Slice index 72; Brain; Image size 240x240; Field of view 240 mm wide, 1.00 mm slice spacing
FLAIR MR image.
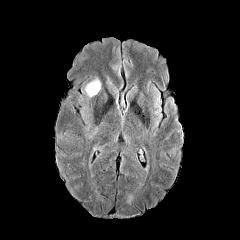
T1-weighted MR.
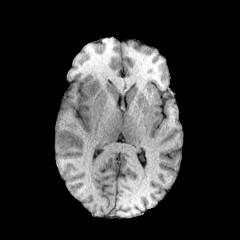
Post-contrast T1-weighted MR.
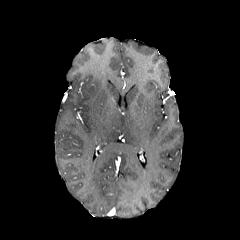
T2-weighted magnetic resonance.
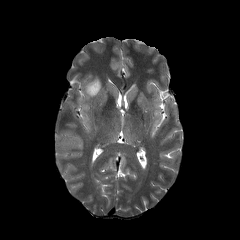
<segmentation>
  <edema><bbox>83, 76, 101, 98</bbox></edema>
</segmentation>